Field of view 240x240 mm.
FLAIR magnetic resonance.
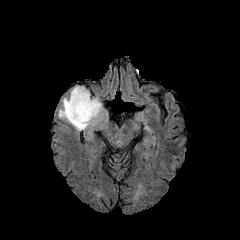
T1-weighted magnetic resonance.
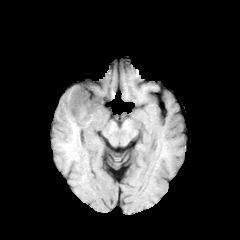
Post-contrast T1-weighted magnetic resonance.
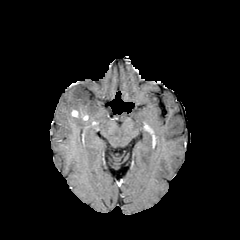
T2-weighted magnetic resonance.
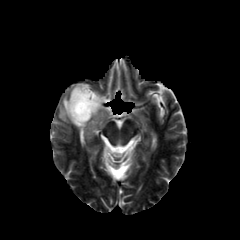
Edema at region(58, 86, 102, 130).
Enhancing tumor at region(70, 109, 78, 118).